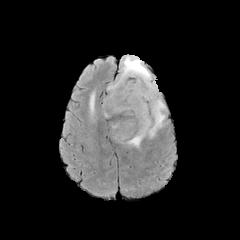
FLAIR MR image.
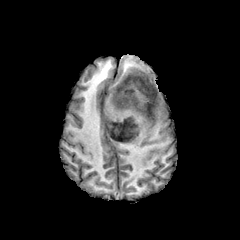
T1-weighted MR image.
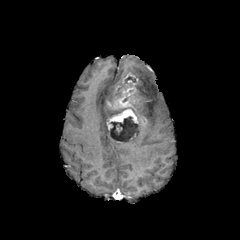
Post-contrast T1-weighted MR image.
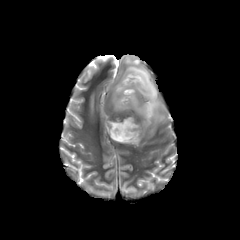
T2-weighted magnetic resonance.
2 enhancing tumor regions are located at bbox=[107, 109, 138, 130]; bbox=[108, 84, 136, 109]. 2 edema regions are bounded by bbox=[108, 54, 165, 145]; bbox=[90, 93, 94, 112]. 2 non-enhancing tumor core regions appear at bbox=[109, 75, 146, 109]; bbox=[109, 116, 138, 142].